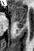

MRI slice

posterior hippocampus: region(17, 22, 25, 28); region(16, 30, 17, 32) | anterior hippocampus: region(12, 5, 26, 21)